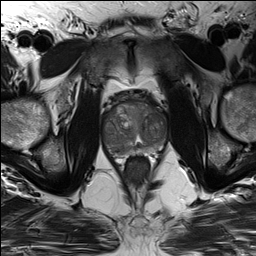
T2-weighted magnetic resonance.
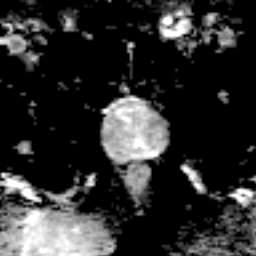
Same slice, ADC magnetic resonance.
Pelvis
prostate_peripheral_zone:
  - box(116, 142, 162, 154)
prostate_transition_zone:
  - box(104, 102, 166, 154)